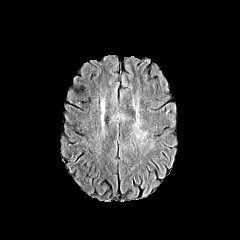
FLAIR MRI.
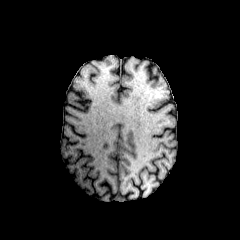
T1-weighted magnetic resonance of the same slice.
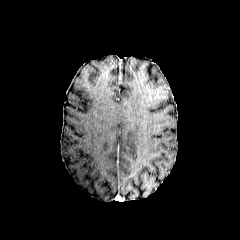
Post-contrast T1-weighted MR image.
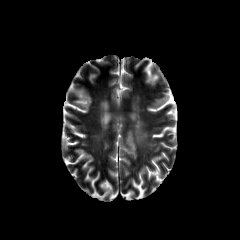
T2-weighted MR image of the same slice.
Head
Annotated regions:
- edema: region(136, 130, 147, 143)